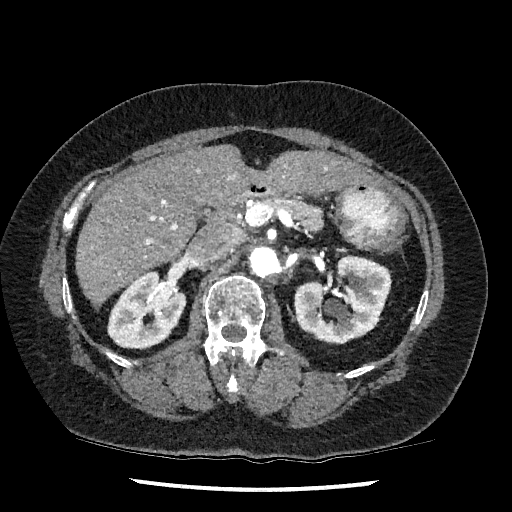 Abdomen; Computed tomography
<segmentation>
  <liver><box>76,145,376,307</box></liver>
  <kidney><box>295,257,390,343</box>, <box>108,263,185,348</box></kidney>
</segmentation>